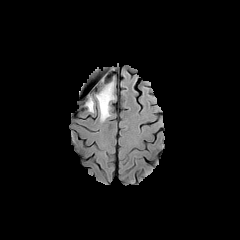
FLAIR MR image.
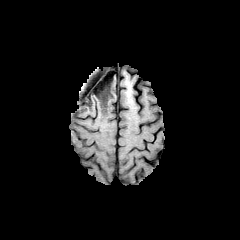
T1-weighted MR image.
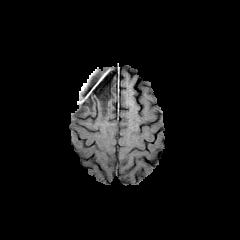
Post-contrast T1-weighted magnetic resonance of the same slice.
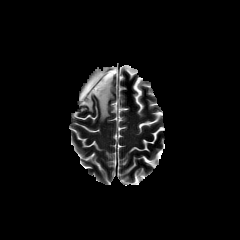
T2-weighted magnetic resonance.
Head
The edema is at 86, 81, 114, 122. The non-enhancing tumor core is at 84, 80, 111, 105.